FLAIR MR.
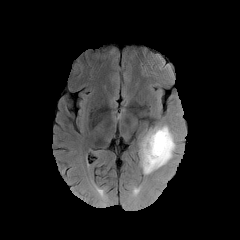
T1-weighted MR.
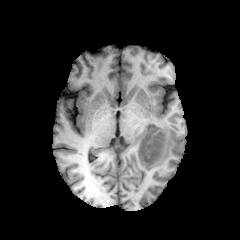
Post-contrast T1-weighted MR image.
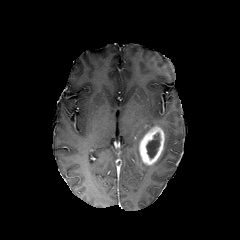
T2-weighted MR image.
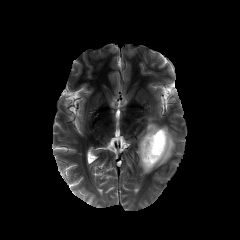
240x240 px
{
  "enhancing_tumor": [
    "139, 126, 164, 165"
  ],
  "edema": [
    "138, 124, 176, 174"
  ],
  "non-enhancing_tumor_core": [
    "146, 132, 160, 158"
  ]
}